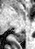 MR | Medial temporal lobe
* posterior hippocampus: <bbox>13, 31, 25, 42</bbox>